Slice 108/155. 240x240. Brain.
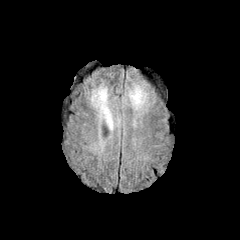
FLAIR MRI.
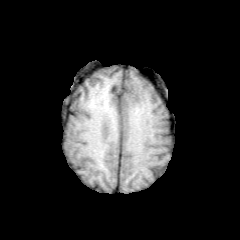
T1-weighted MR.
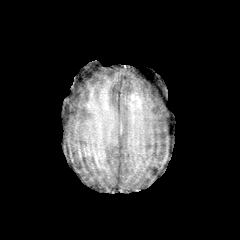
Post-contrast T1-weighted magnetic resonance.
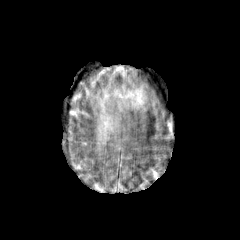
T2-weighted MR image of the same slice.
<segmentation>
  <edema>[x1=92, y1=89, x2=113, y2=130], [x1=124, y1=86, x2=145, y2=108]</edema>
  <enhancing_tumor>[x1=131, y1=95, x2=140, y2=104]</enhancing_tumor>
</segmentation>